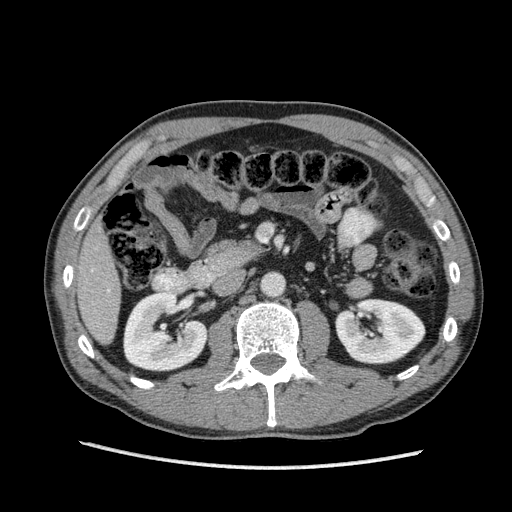 CT scan slice.
Kidney: bounding box left=336, top=300, right=423, bottom=362; left=124, top=291, right=206, bottom=369.
Liver: bounding box left=68, top=219, right=120, bottom=344.